Slice 103/142. CT. Field of view 398x398 mm.
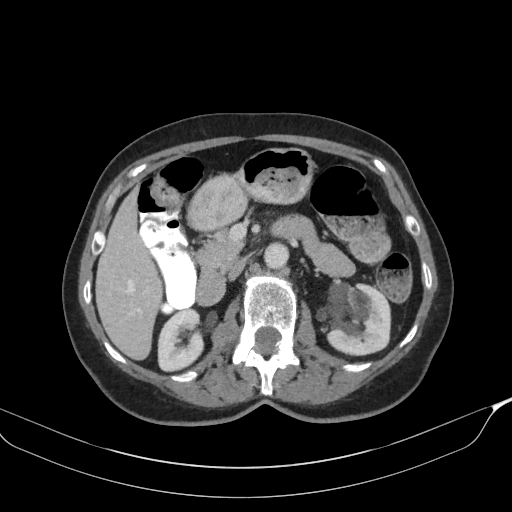
The pancreas is at (198, 230, 242, 273).